512x512 | CT image | Slice index 48 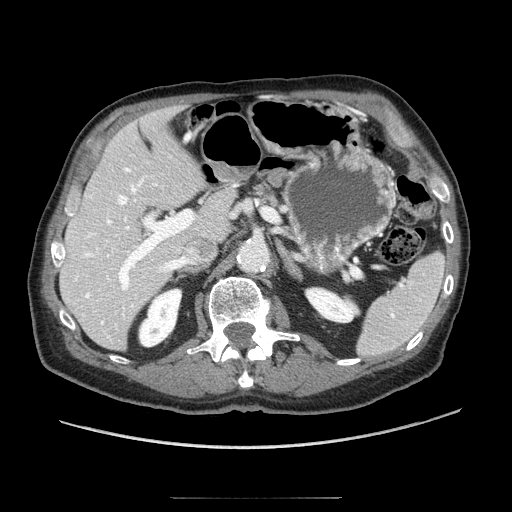
Pancreas: bbox(255, 186, 275, 202).